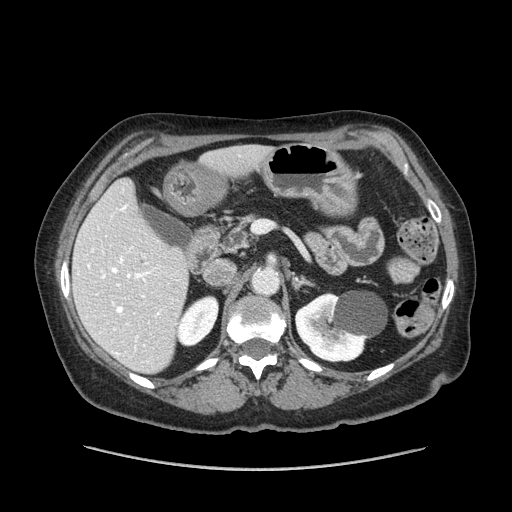

Image size 512x512; CT scan slice; Abdomen

Pancreas at (x1=220, y1=215, x2=255, y2=253).